FLAIR magnetic resonance.
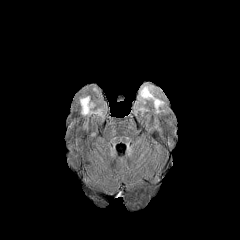
T1-weighted MR.
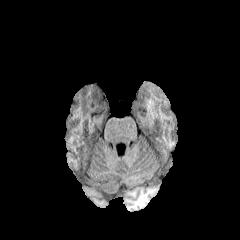
Post-contrast T1-weighted MR.
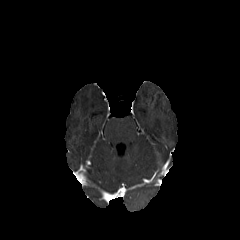
T2-weighted MR image.
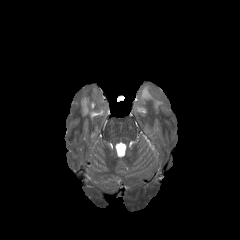
edema: [x1=140, y1=86, x2=163, y2=113], [x1=80, y1=97, x2=94, y2=115]